Slice 38/93 | CT | Image width 370 mm

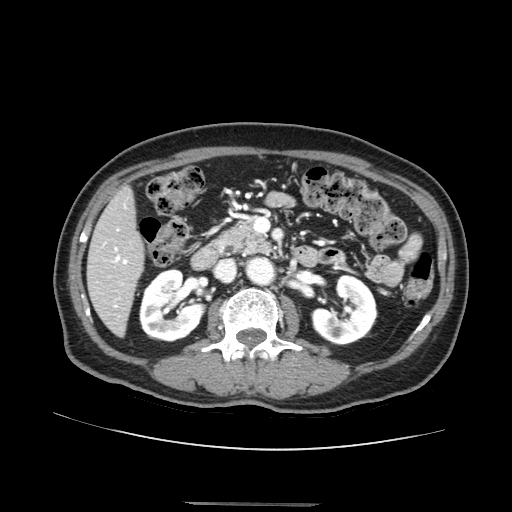
Pancreas — region(229, 224, 266, 252).